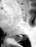

MRI slice. Medial temporal lobe. Posterior hippocampus — (left=12, top=37, right=22, bottom=41).